Slice index 82. Magnetic resonance.

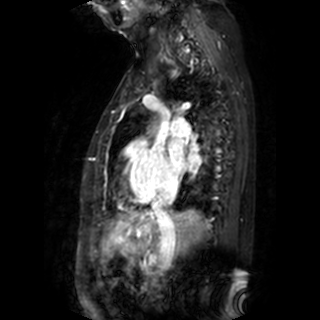
2 left atrium regions are bounded by 188,154,199,165; 168,140,185,170.